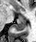 Hippocampus. MRI.
• anterior hippocampus: (16,14,25,20)
• posterior hippocampus: (11,21,25,31)